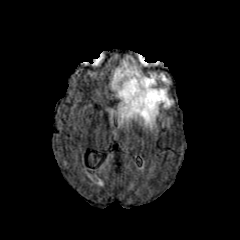
FLAIR MR.
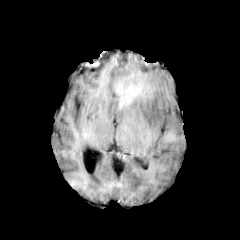
T1-weighted MR.
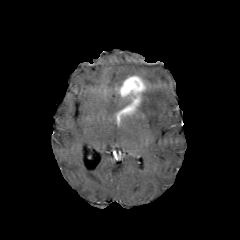
Post-contrast T1-weighted magnetic resonance.
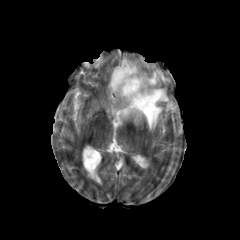
Same slice, T2-weighted MR image.
Head
Segmented structures:
• edema: bbox(111, 61, 173, 128)
• enhancing tumor: bbox(116, 75, 145, 125)